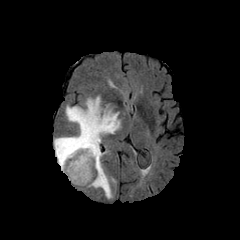
FLAIR MR image.
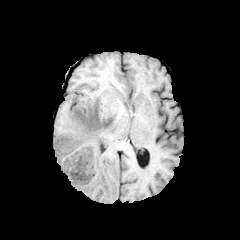
T1-weighted magnetic resonance.
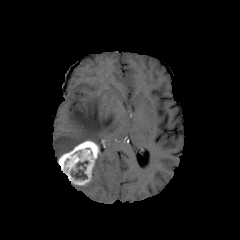
Post-contrast T1-weighted MR image.
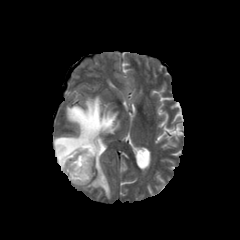
Same slice, T2-weighted MR image.
edema: {"x1": 87, "y1": 152, "x2": 116, "y2": 198}, {"x1": 54, "y1": 96, "x2": 120, "y2": 160} | enhancing tumor: {"x1": 58, "y1": 141, "x2": 99, "y2": 186} | non-enhancing tumor core: {"x1": 71, "y1": 170, "x2": 87, "y2": 178}